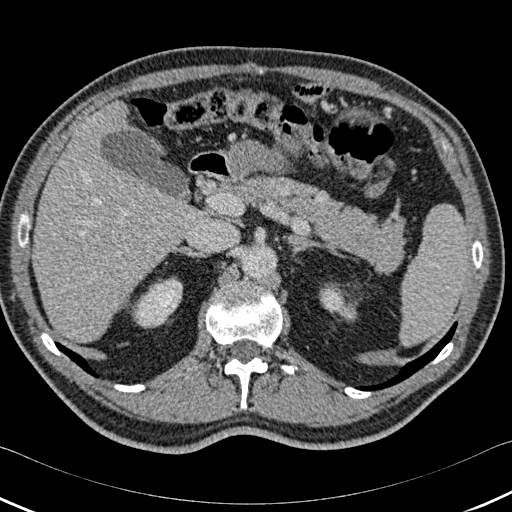
Computed tomography; 512x512 px

lung:
  - rect(64, 348, 100, 377)
  - rect(355, 321, 457, 390)
kidney:
  - rect(136, 280, 181, 325)
  - rect(322, 289, 352, 317)
liver:
  - rect(33, 101, 200, 342)
bone:
  - rect(114, 384, 144, 392)
  - rect(41, 333, 60, 355)
  - rect(433, 343, 452, 363)
  - rect(18, 214, 29, 246)
  - rect(281, 365, 297, 374)
  - rect(225, 358, 267, 408)
  - rect(206, 283, 282, 347)
  - rect(345, 387, 370, 398)
  - rect(472, 241, 482, 268)